CT slice | 512x512 px 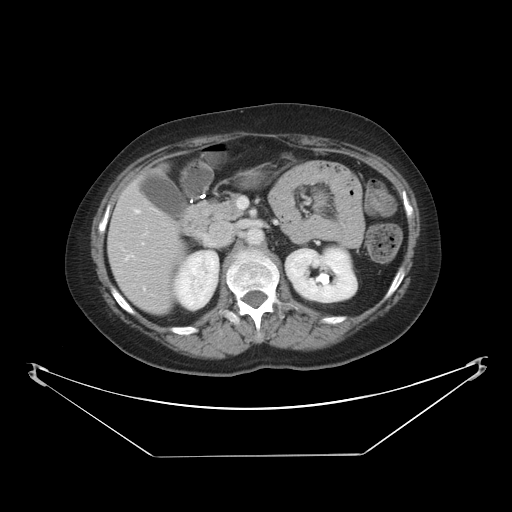
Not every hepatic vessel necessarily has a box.
Hepatic vessel — left=126, top=255, right=132, bottom=258; left=143, top=288, right=145, bottom=289; left=135, top=210, right=139, bottom=212.